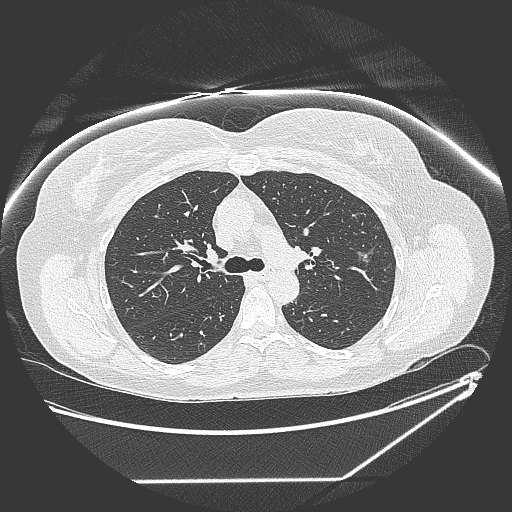
CT

Annotated regions:
• lung tumor: [357,250,373,261]